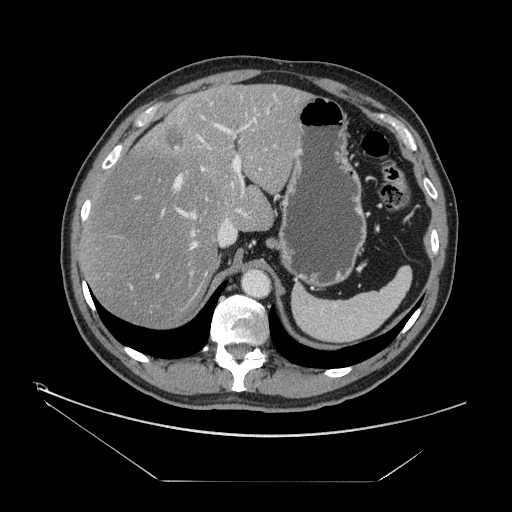
Computed tomography
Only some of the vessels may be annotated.
The liver tumor is at [166, 130, 185, 148]. 13 hepatic vessel regions are bounded by [192, 232, 194, 234], [179, 210, 194, 217], [233, 157, 240, 178], [225, 219, 227, 221], [201, 167, 203, 170], [241, 183, 243, 188], [174, 176, 181, 188], [215, 124, 233, 133], [207, 146, 209, 148], [199, 137, 202, 141], [192, 244, 196, 247], [243, 124, 248, 127], [253, 117, 255, 121].